Slice index 439 | CT scan slice | Liver | 512x512 px

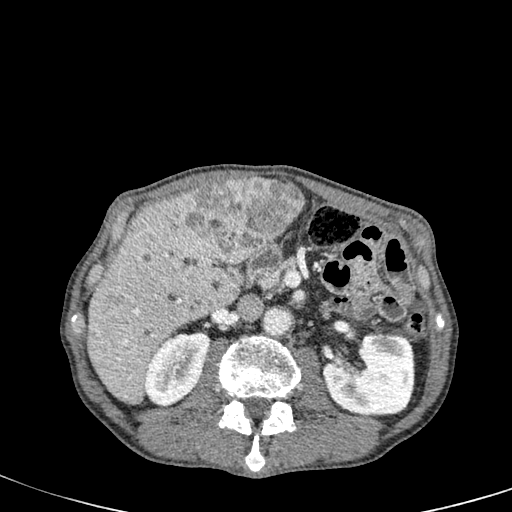 2 kidney regions appear at <box>143,333,209,405</box>, <box>323,336,413,414</box>. The focal liver lesion lies within <box>187,177,303,263</box>. 2 liver regions are located at <box>87,192,238,404</box>, <box>279,182,303,197</box>.